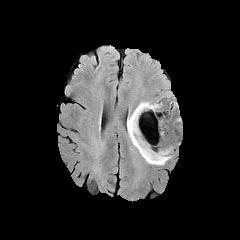
FLAIR MRI.
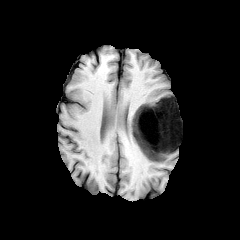
T1-weighted MRI.
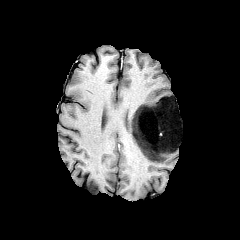
Post-contrast T1-weighted MR.
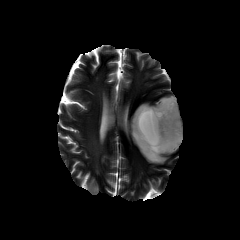
T2-weighted magnetic resonance.
Non-enhancing tumor core = x1=133 y1=99 x2=179 y2=160.
Edema = x1=127 y1=101 x2=174 y2=164, x1=156 y1=96 x2=180 y2=132, x1=136 y1=110 x2=161 y2=137, x1=148 y1=136 x2=163 y2=149.